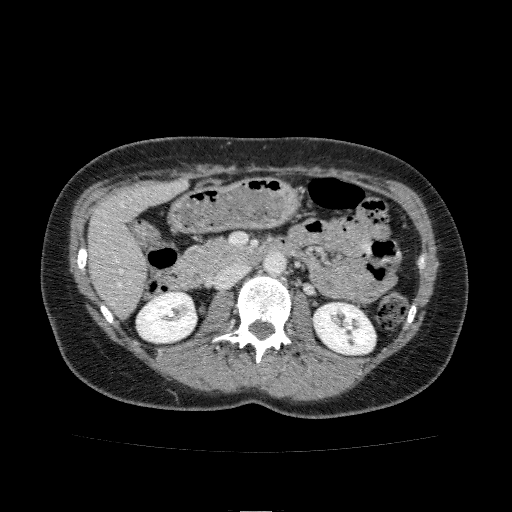

CT image
2 kidney regions appear at 313,303,375,354; 136,292,196,342. The liver appears at 88,180,185,316.